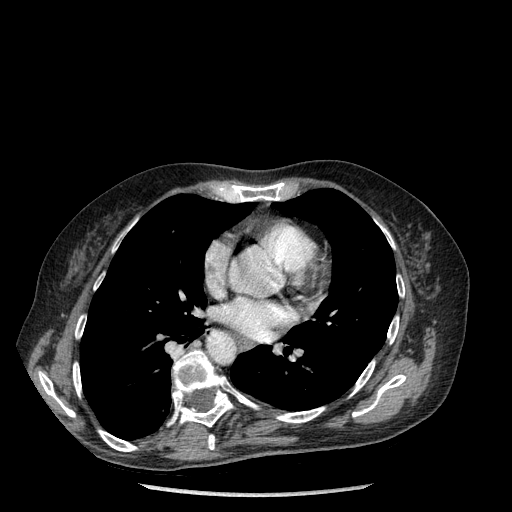

Image size 512x512, Computed tomography
Lung at l=230, t=188, r=397, b=410; l=80, t=194, r=255, b=440.
Bone at l=350, t=360, r=375, b=396; l=352, t=374, r=406, b=417; l=75, t=315, r=86, b=338; l=207, t=434, r=214, b=449; l=376, t=221, r=395, b=248; l=396, t=275, r=404, b=297; l=38, t=371, r=75, b=417; l=167, t=349, r=259, b=426; l=276, t=407, r=324, b=422; l=112, t=220, r=135, b=252; l=98, t=430, r=137, b=451; l=387, t=316, r=398, b=344; l=73, t=362, r=81, b=397; l=224, t=182, r=287, b=202.